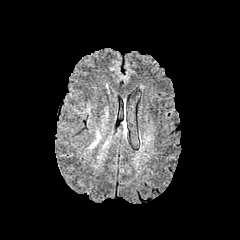
FLAIR MRI.
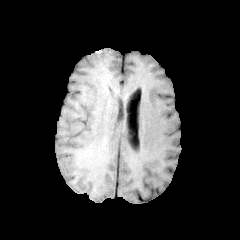
T1-weighted MRI.
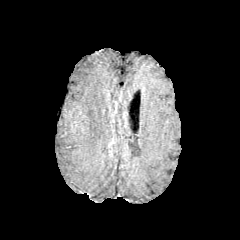
Post-contrast T1-weighted MR image of the same slice.
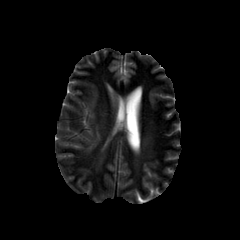
Same slice, T2-weighted magnetic resonance.
240x240 px
Findings:
- edema: rect(88, 128, 101, 151)